240x240; Brain; Slice 82 of 155
FLAIR MR image.
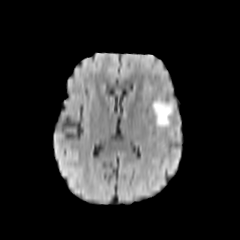
T1-weighted MRI.
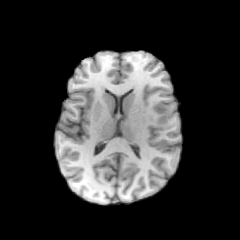
Post-contrast T1-weighted MR image.
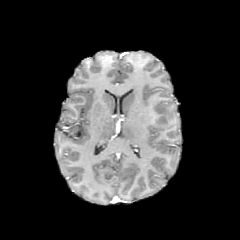
T2-weighted MR image.
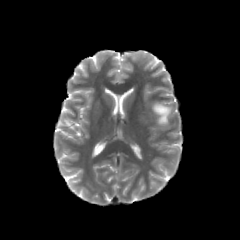
Non-enhancing tumor core at {"x1": 153, "y1": 101, "x2": 174, "y2": 125}.